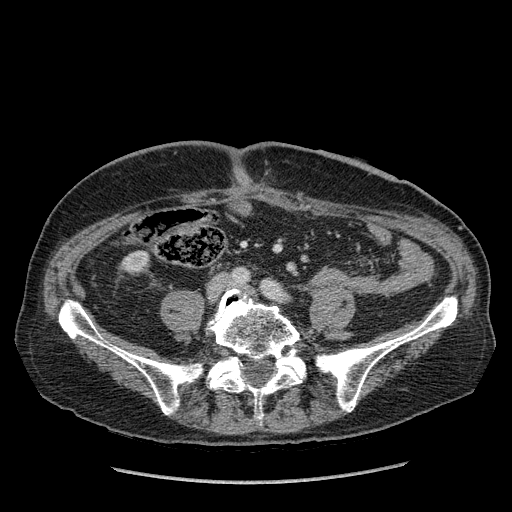 CT scan slice. Abdomen. Image size 512x512. The kidney lies within left=122, top=251, right=148, bottom=271.